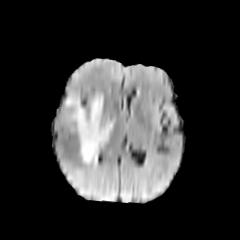
FLAIR magnetic resonance.
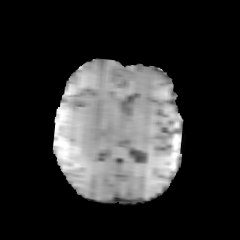
Same slice, T1-weighted MRI.
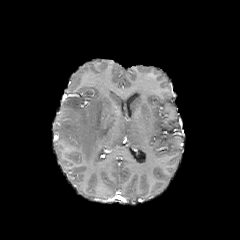
Post-contrast T1-weighted magnetic resonance.
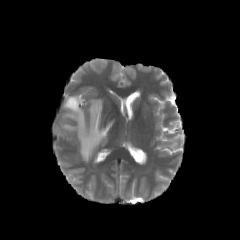
Same slice, T2-weighted MR image.
Head
{
  "edema": [
    "(66, 94, 112, 164)"
  ]
}